Slice 490/630; CT scan slice
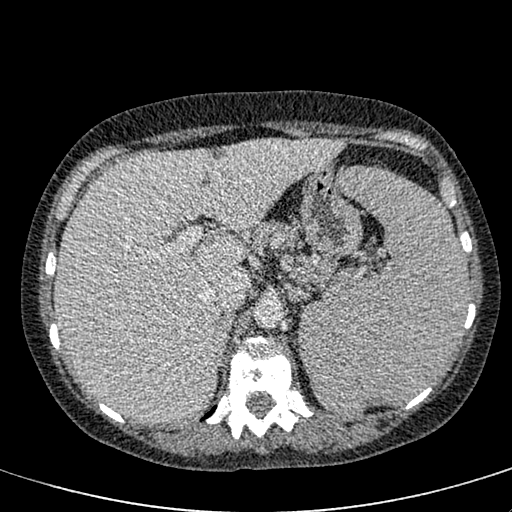

{
  "liver": [
    "<bbox>57, 139, 344, 422</bbox>"
  ]
}